FLAIR MR.
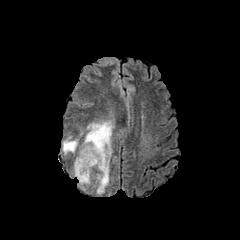
T1-weighted MR image.
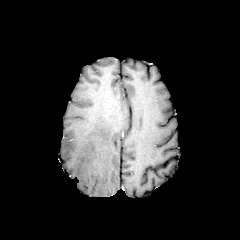
Post-contrast T1-weighted MR image.
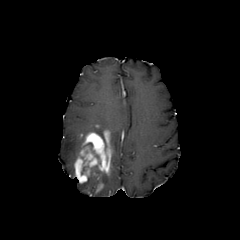
T2-weighted MR image.
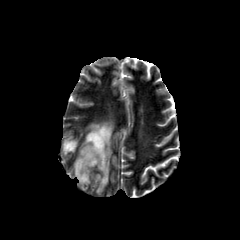
Brain
Edema: l=96, t=171, r=109, b=186; l=61, t=136, r=78, b=155; l=79, t=171, r=91, b=190; l=86, t=120, r=114, b=144.
Enhancing tumor: l=96, t=181, r=104, b=193; l=74, t=130, r=112, b=183.